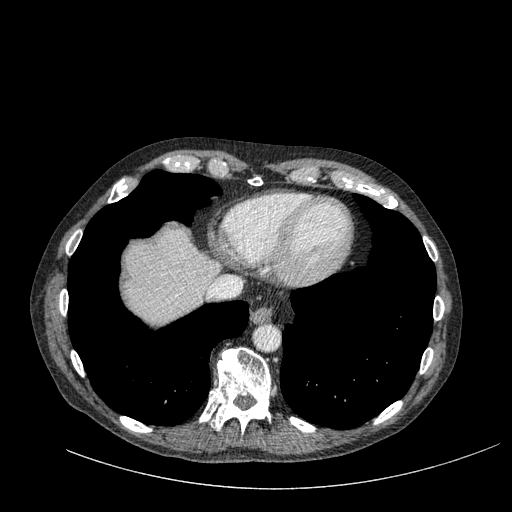
Computed tomography

The liver is at region(124, 226, 219, 324).